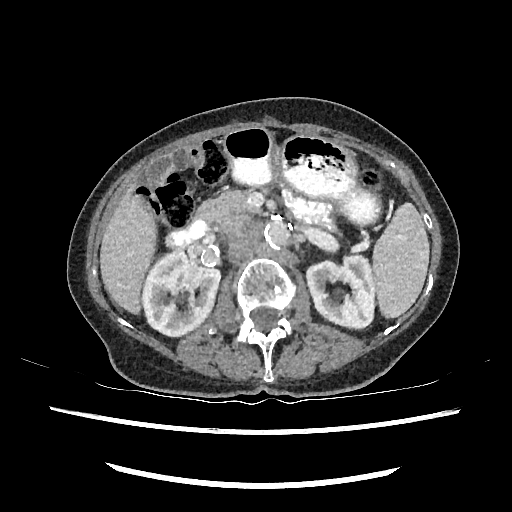

CT.

Kidney = x1=307, y1=256, x2=374, y2=327; x1=143, y1=252, x2=220, y2=335.
Liver = x1=100, y1=188, x2=154, y2=311.